FLAIR MR image.
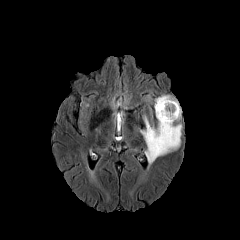
T1-weighted MRI.
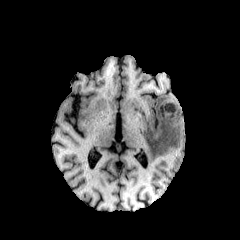
Post-contrast T1-weighted MR.
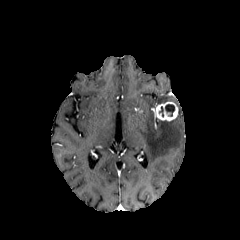
T2-weighted MR image.
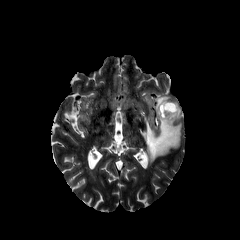
240x240 px | Head
enhancing tumor: 156,101,178,121 | non-enhancing tumor core: 165,104,175,116 | edema: 156,95,175,104; 140,107,182,166